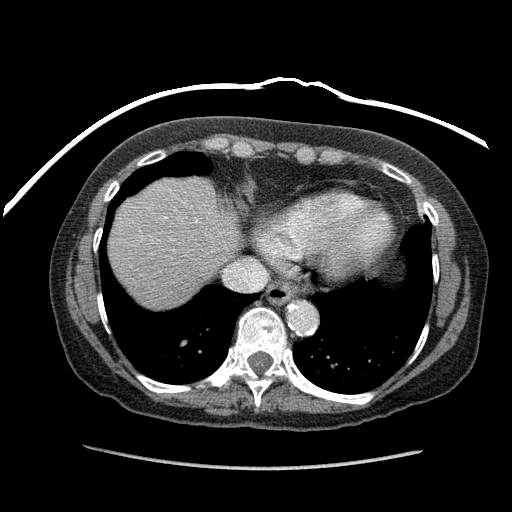

CT slice. Annotated regions:
• liver: 110 176 243 308